CT scan slice

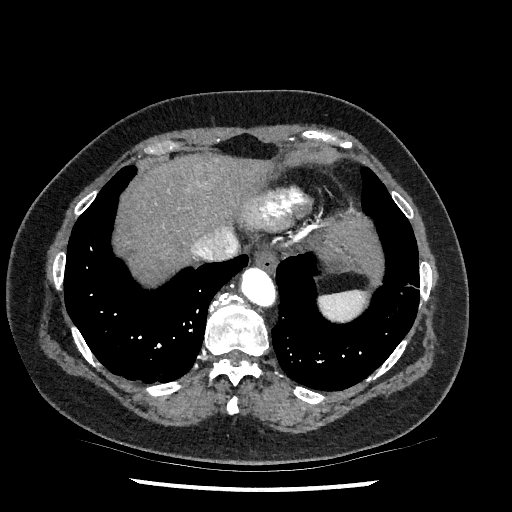 liver:
  - x1=117 y1=154 x2=269 y2=282
  - x1=323 y1=220 x2=381 y2=280